CT image, Image width 382 mm, Liver

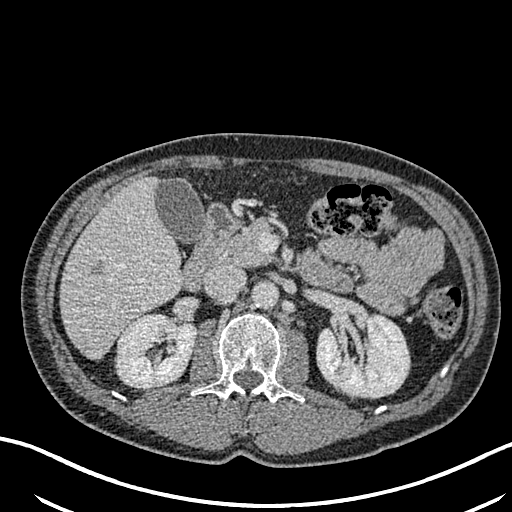 2 hepatic lesion regions are bounded by {"x1": 90, "y1": 260, "x2": 104, "y2": 275}, {"x1": 78, "y1": 342, "x2": 90, "y2": 353}. The liver is located at {"x1": 61, "y1": 178, "x2": 181, "y2": 358}. 2 kidney regions are bounded by {"x1": 117, "y1": 315, "x2": 195, "y2": 387}, {"x1": 317, "y1": 309, "x2": 409, "y2": 396}.